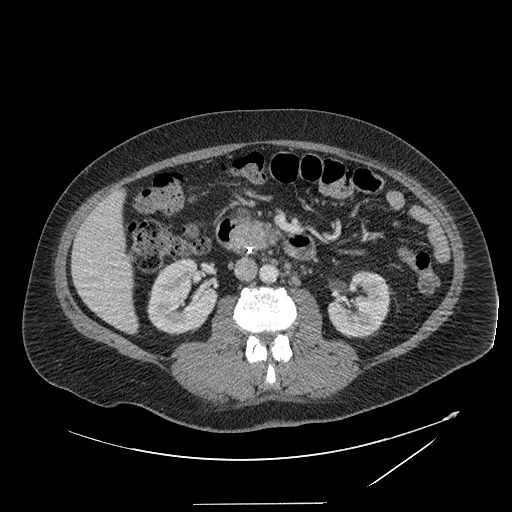 CT
pancreas: x1=233 y1=209 x2=281 y2=250 | pancreatic tumor: x1=237 y1=225 x2=269 y2=249